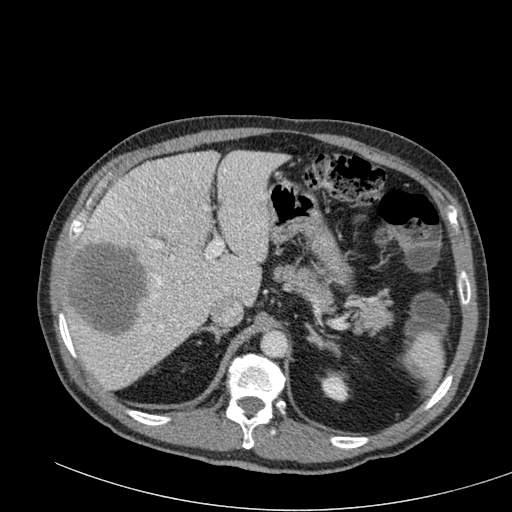 CT scan slice
Liver lesion: bounding box <box>67,240,145,334</box>.
Liver: bounding box <box>63,151,289,389</box>.
Kidney: bounding box <box>323,377,346,400</box>.